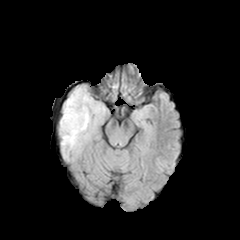
FLAIR MRI.
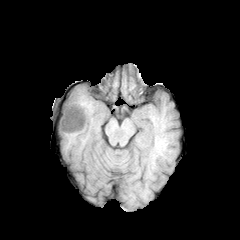
Same slice, T1-weighted magnetic resonance.
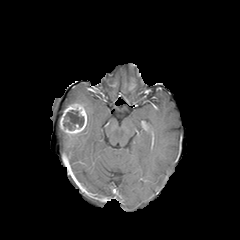
Same slice, post-contrast T1-weighted MR image.
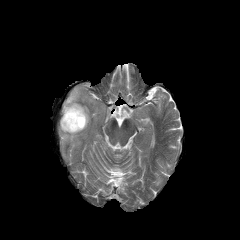
T2-weighted MR.
Findings:
* edema: rect(60, 86, 107, 160)
* non-enhancing tumor core: rect(63, 110, 84, 130)
* enhancing tumor: rect(60, 103, 86, 135)